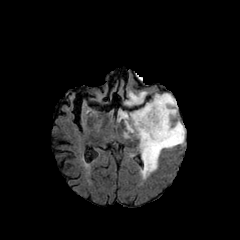
FLAIR magnetic resonance.
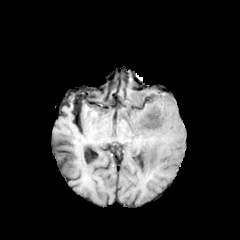
T1-weighted magnetic resonance of the same slice.
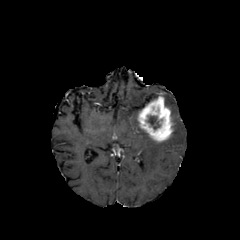
Post-contrast T1-weighted MR.
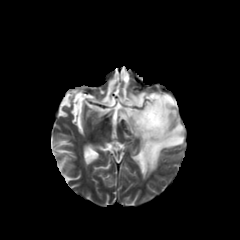
T2-weighted MRI.
240x240 | Head
2 edema regions are located at 116:93:184:179, 123:90:147:107. The enhancing tumor is located at 136:94:172:143. The non-enhancing tumor core lies within 148:117:156:124.